Slice index 375, CT slice
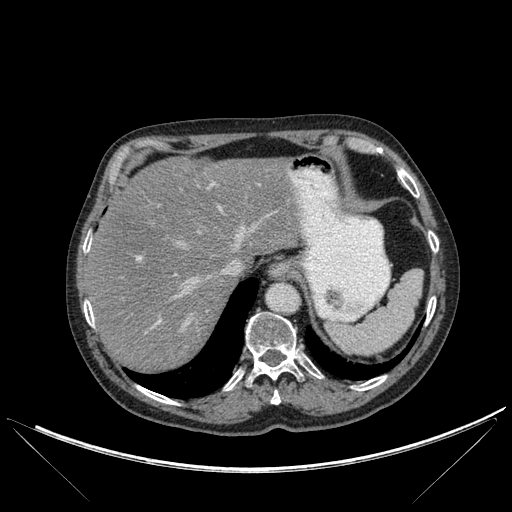
The liver lies within l=87, t=157, r=300, b=373. 10 bone regions are bounded by l=224, t=369, r=243, b=390; l=137, t=386, r=177, b=404; l=425, t=297, r=435, b=324; l=397, t=169, r=419, b=197; l=352, t=376, r=386, b=390; l=84, t=300, r=94, b=326; l=428, t=231, r=438, b=252; l=246, t=312, r=322, b=381; l=271, t=390, r=280, b=404; l=83, t=236, r=91, b=252. The hepatic lesion lies within l=194, t=159, r=211, b=174. 2 lung regions are bounded by l=126, t=278, r=257, b=398; l=305, t=327, r=419, b=379.